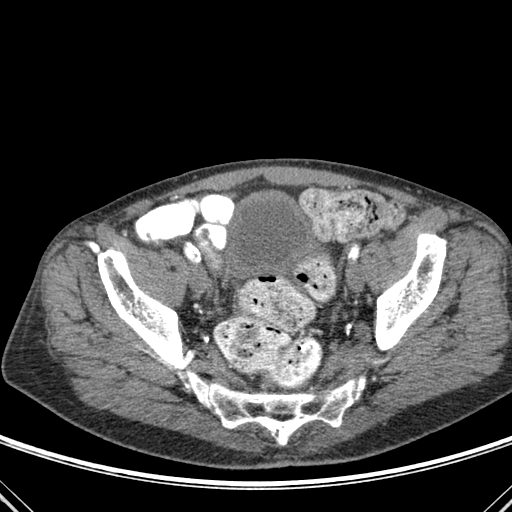
512x512 px, CT image
bone: x1=375, y1=233, x2=446, y2=350; x1=87, y1=242, x2=365, y2=445